CT image, Slice 109 of 161, 512x512 px 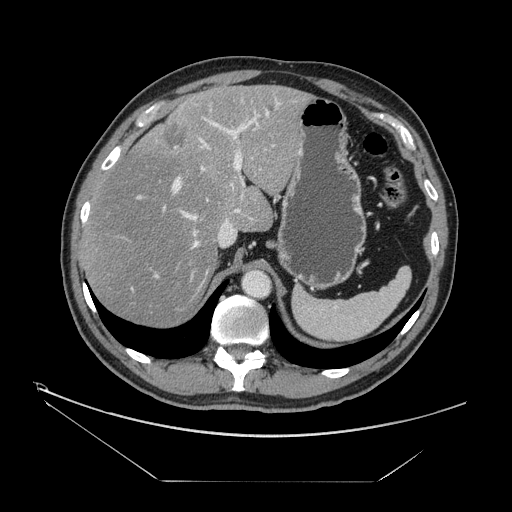
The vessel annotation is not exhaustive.
<segmentation>
  <liver_tumor>[x1=164, y1=125, x2=188, y2=150]</liver_tumor>
  <hepatic_vessel>[x1=173, y1=179, x2=180, y2=191], [x1=202, y1=167, x2=204, y2=170], [x1=208, y1=121, x2=219, y2=126], [x1=194, y1=232, x2=195, y2=234], [x1=266, y1=111, x2=268, y2=114], [x1=234, y1=154, x2=241, y2=169], [x1=138, y1=196, x2=140, y2=198], [x1=226, y1=116, x2=256, y2=137], [x1=194, y1=242, x2=197, y2=245], [x1=200, y1=139, x2=208, y2=148], [x1=183, y1=213, x2=195, y2=219]</hepatic_vessel>
</segmentation>